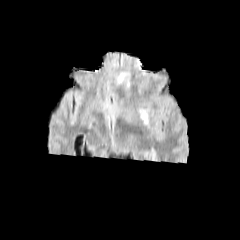
FLAIR MRI.
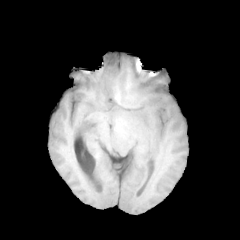
T1-weighted MR.
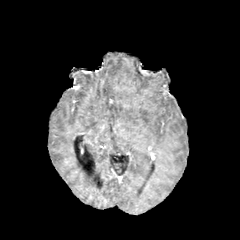
Post-contrast T1-weighted MR of the same slice.
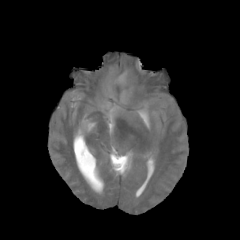
T2-weighted MR image.
Findings:
* edema: bbox(139, 108, 148, 123)